Prostate; Field of view 192 mm wide, 4.00 mm slice spacing; Slice index 3; 256x256
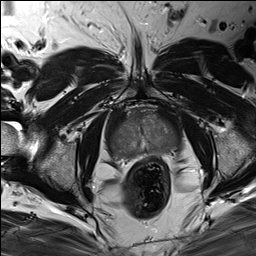
T2-weighted magnetic resonance.
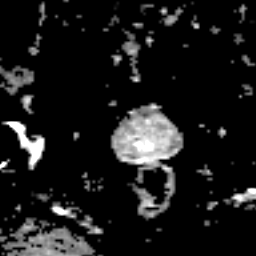
ADC MRI of the same slice.
- prostate: box(112, 115, 175, 155)